CT slice
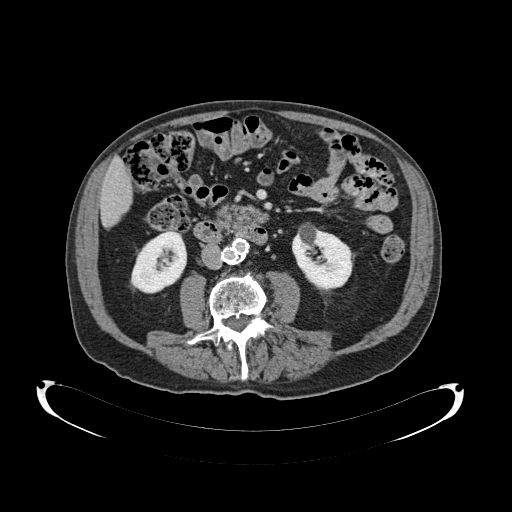

Pancreas — (216,204,242,234).